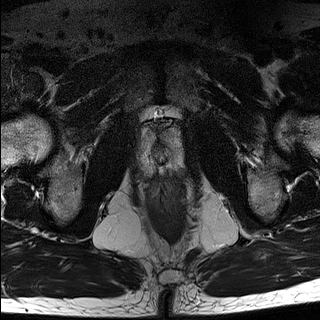
T2-weighted magnetic resonance.
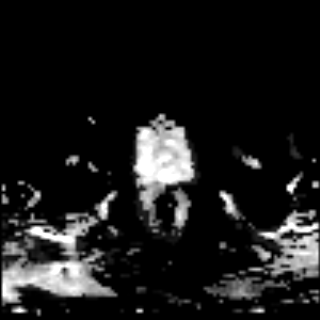
ADC magnetic resonance.
Pelvis. Image size 320x320.
Prostate peripheral zone — <bbox>137, 125, 185, 175</bbox>.
Prostate transition zone — <bbox>150, 125, 170, 163</bbox>.